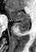

36x52 px; Magnetic resonance; Medial temporal lobe

Annotated regions:
* posterior hippocampus: (x1=16, y1=24, x2=29, y2=33)
* anterior hippocampus: (x1=9, y1=8, x2=29, y2=23)